Image size 512x512 | Computed tomography

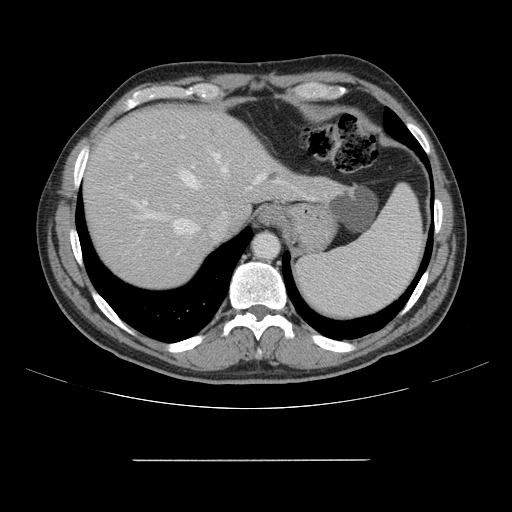 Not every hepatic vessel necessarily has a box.
The liver tumor lies within <box>270,173,277,181</box>. 10 hepatic vessel regions are located at <box>209,148,219,160</box>, <box>129,176,132,178</box>, <box>247,186,250,188</box>, <box>138,200,160,218</box>, <box>181,136,183,137</box>, <box>135,156,137,158</box>, <box>222,167,226,171</box>, <box>192,165,194,167</box>, <box>255,174,265,181</box>, <box>174,219,196,234</box>.